CT image.

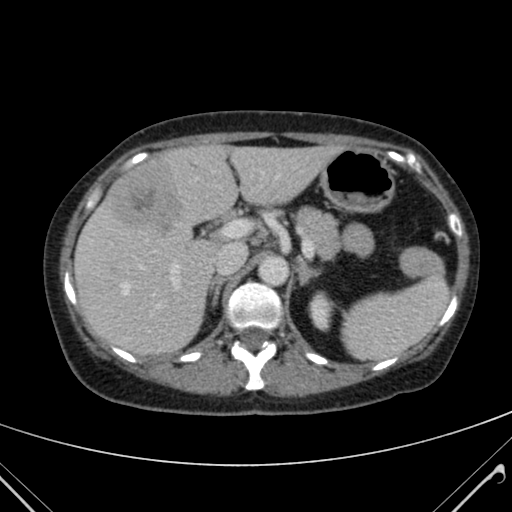

Kidney — x1=313 y1=300 x2=326 y2=325.
Liver — x1=76 y1=144 x2=330 y2=356.
Hepatic lesion — x1=107 y1=162 x2=186 y2=237.